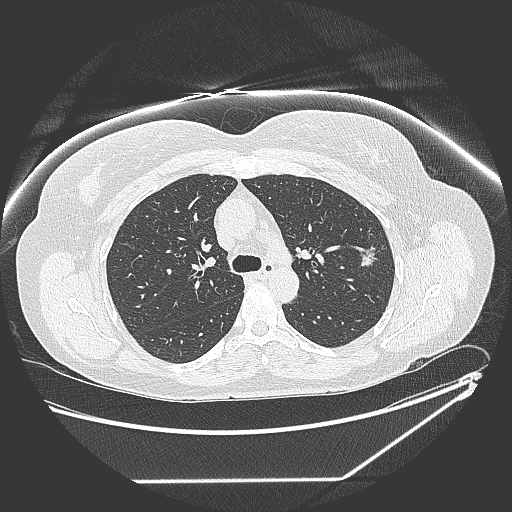
CT slice | 512x512 px
The lung tumor is located at 358 246 379 267.